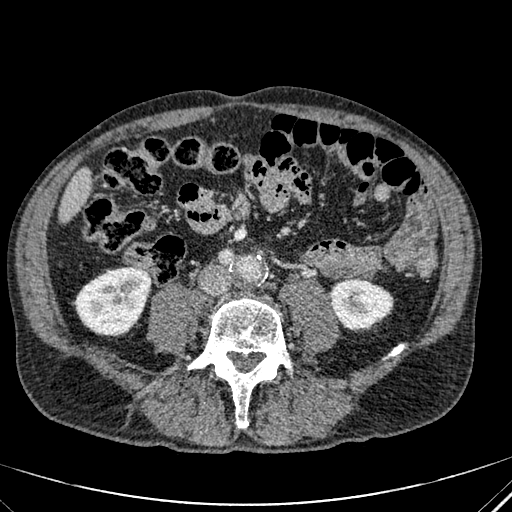
Liver; CT image

2 kidney regions appear at x1=76, y1=268, x2=150, y2=334; x1=331, y1=280, x2=391, y2=328. The liver is located at x1=59, y1=168, x2=90, y2=220.